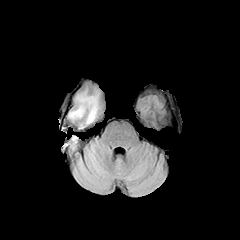
FLAIR MR image.
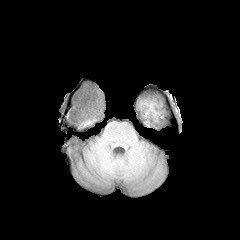
T1-weighted magnetic resonance.
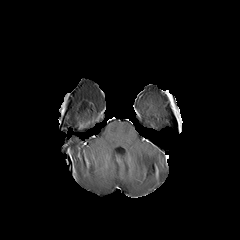
Post-contrast T1-weighted MR image of the same slice.
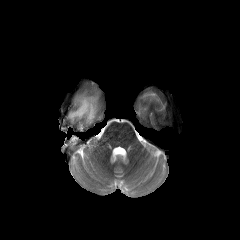
Same slice, T2-weighted MR image.
240x240.
non-enhancing_tumor_core:
  - (80,99,93,111)
edema:
  - (68,91,101,129)
  - (66,136,77,153)